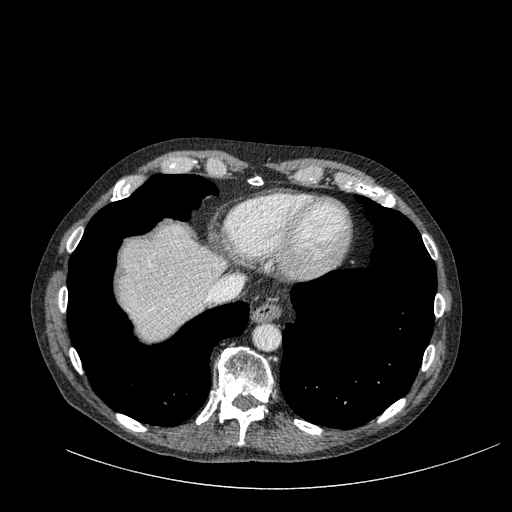
512x512 px; Computed tomography
Liver: bounding box [x1=119, y1=225, x2=227, y2=338].